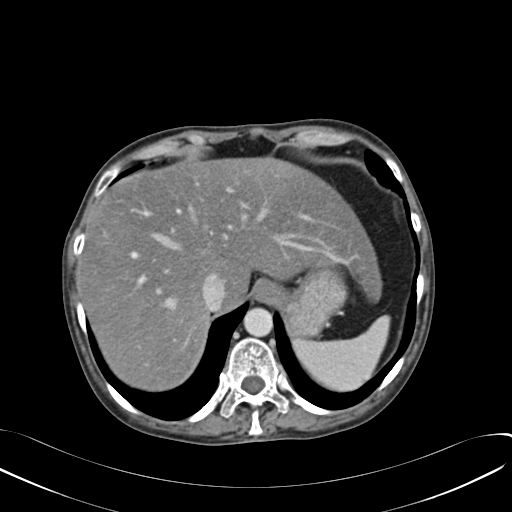 CT scan slice | Image size 512x512
{"liver": ["box=[81, 157, 379, 390]"]}